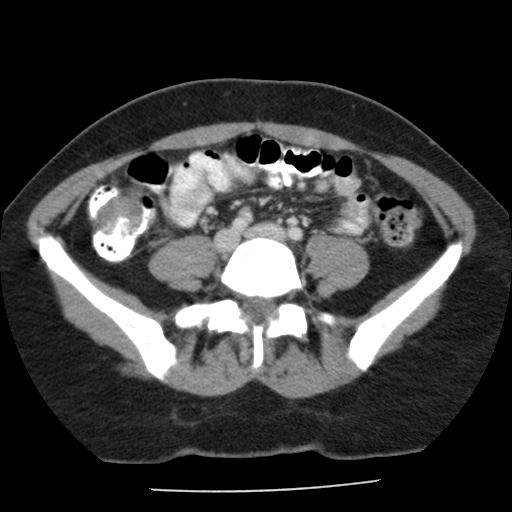
Image size 512x512 | CT slice

<segmentation>
  <colon_tumor>(left=98, top=196, right=141, bottom=232)</colon_tumor>
</segmentation>